CT 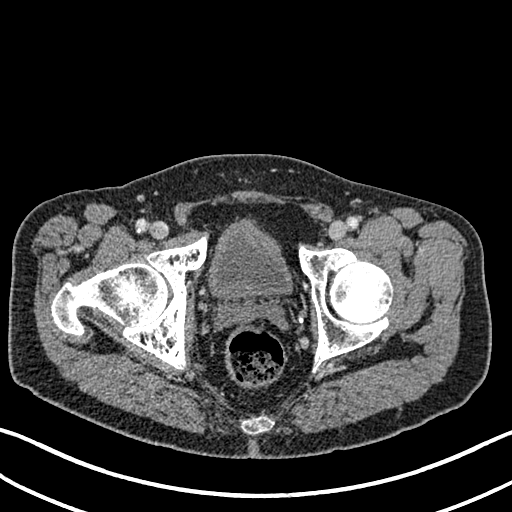
<segmentation>
  <urinary_bladder>(x1=208, y1=228, x2=292, y2=302)</urinary_bladder>
</segmentation>